FLAIR MRI.
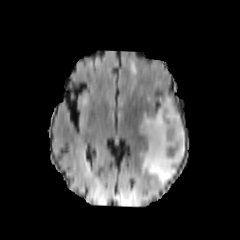
T1-weighted MRI.
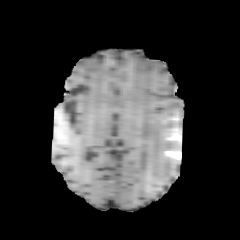
Post-contrast T1-weighted MRI.
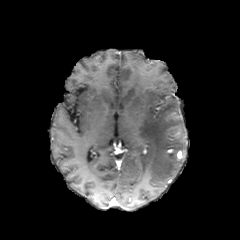
T2-weighted MR.
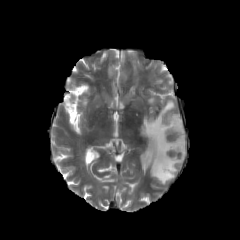
Annotated regions:
- edema: l=129, t=64, r=138, b=77; l=140, t=97, r=186, b=183